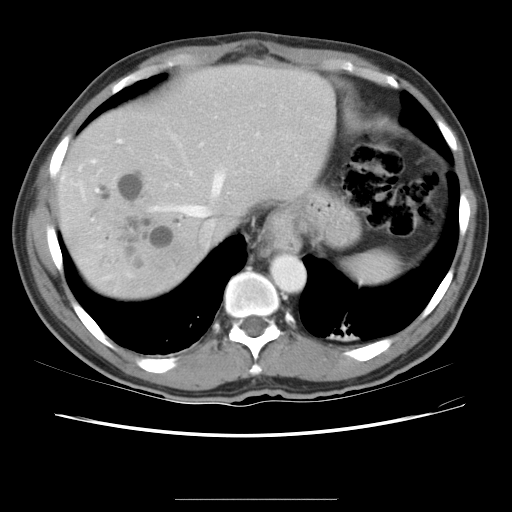
Abdomen, CT slice
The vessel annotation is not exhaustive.
9 hepatic vessel regions appear at 212, 171, 224, 195; 199, 142, 202, 145; 256, 133, 258, 135; 118, 139, 122, 142; 165, 183, 167, 187; 92, 159, 95, 162; 153, 204, 214, 227; 201, 238, 209, 245; 189, 170, 192, 173. The liver tumor is located at 95, 166, 181, 265.